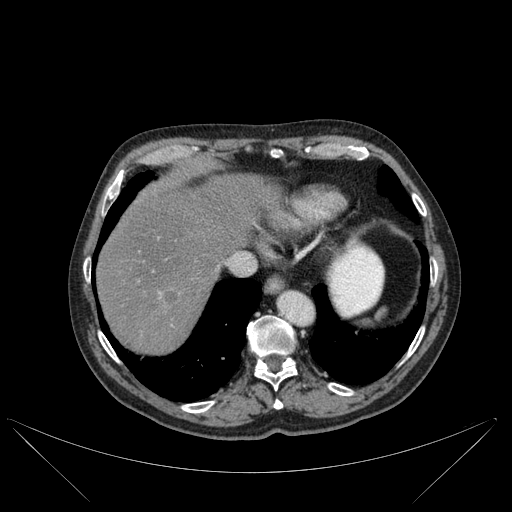

CT scan slice
Bone at [328,383,352,395], [105,176,121,198], [98,332,118,361], [182,401,213,412], [247,315,296,390], [412,194,426,215], [274,400,282,408], [430,261,437,282], [407,327,424,356], [83,262,90,280], [270,151,281,157].
Liver lesion at [164,291,176,302].
Liver at [97,174,281,355].
Lung at [377,165,418,222], [92,171,153,268], [98,279,261,401], [309,244,429,384].